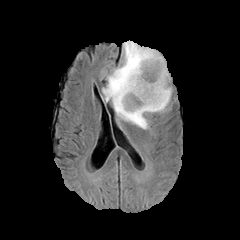
FLAIR MR image.
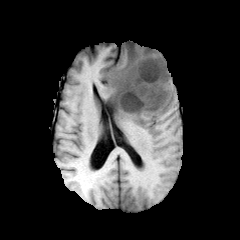
T1-weighted magnetic resonance.
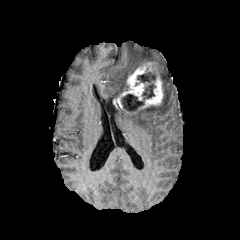
Post-contrast T1-weighted MR.
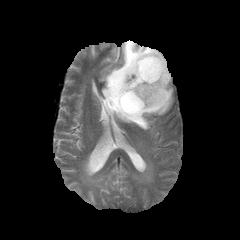
T2-weighted MR of the same slice.
Head
The enhancing tumor appears at 113, 62, 163, 111. The non-enhancing tumor core is at 121, 72, 155, 111. The edema appears at 102, 40, 173, 129.